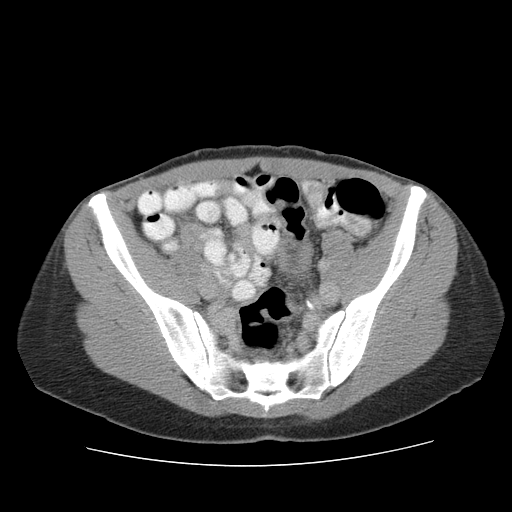

512x512. CT. <segmentation>
  <colon_tumor>box=[277, 239, 288, 271]; box=[292, 234, 312, 272]</colon_tumor>
</segmentation>